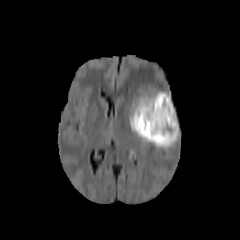
FLAIR MRI.
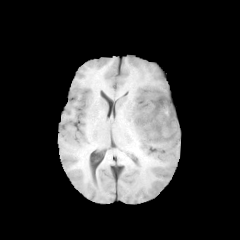
T1-weighted MRI.
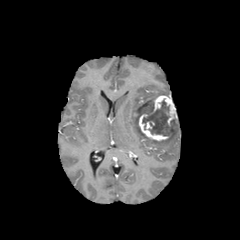
Post-contrast T1-weighted MR.
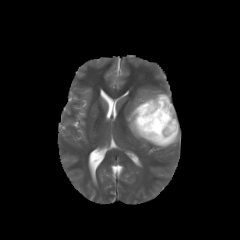
T2-weighted MRI.
Head.
The non-enhancing tumor core is at <box>138,100,176,135</box>. The edema is located at <box>127,92,179,149</box>. 2 enhancing tumor regions appear at <box>138,113,169,140</box>, <box>149,95,177,124</box>.